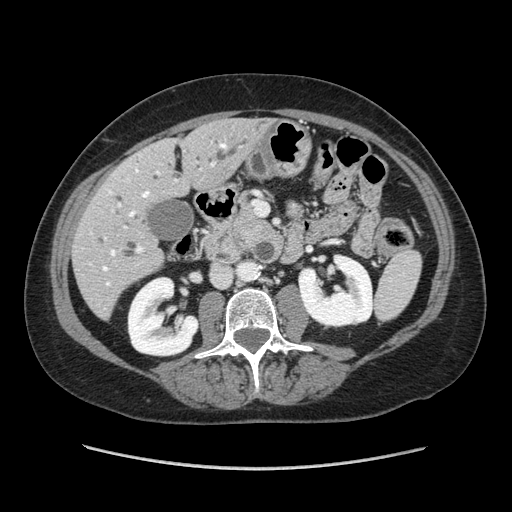 512x512; CT
Pancreas — 231:187:270:252.